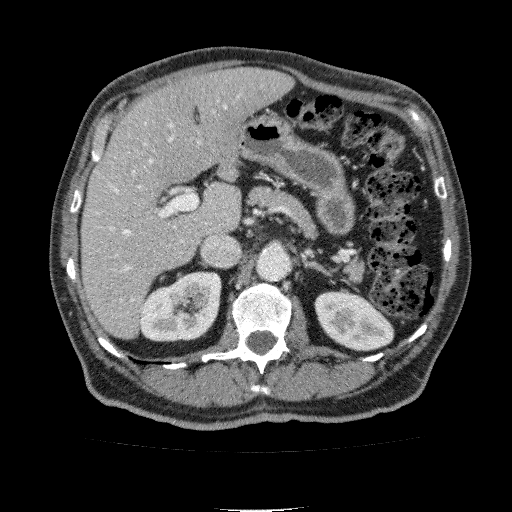
Abdomen, 512x512, CT slice
{"kidney": ["[140, 273, 220, 340]", "[316, 292, 392, 349]"], "liver": ["[83, 67, 294, 338]"]}